Brain; 240x240
FLAIR MR.
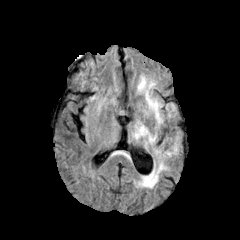
T1-weighted magnetic resonance.
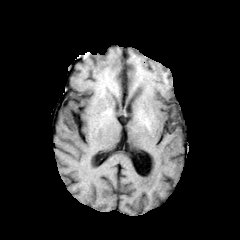
Post-contrast T1-weighted magnetic resonance.
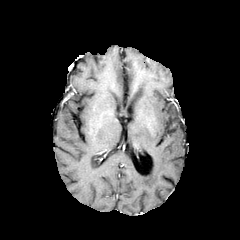
T2-weighted MR.
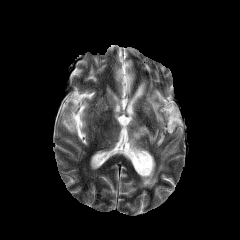
The edema is located at (left=128, top=77, right=180, bottom=188).